240x240; Head
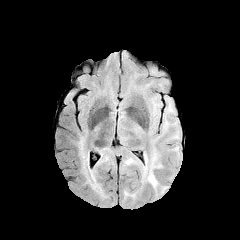
FLAIR MR.
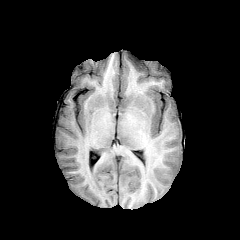
T1-weighted MRI.
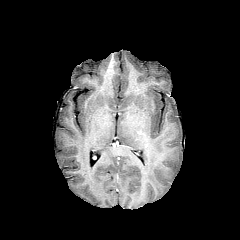
Post-contrast T1-weighted MRI of the same slice.
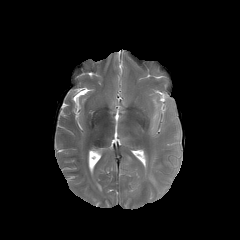
T2-weighted MRI.
edema:
  - [80, 142, 91, 181]
  - [88, 168, 97, 179]
  - [147, 166, 155, 183]